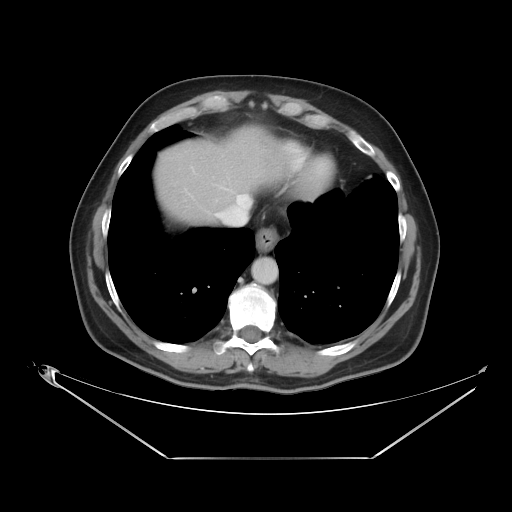
CT scan slice; Abdomen
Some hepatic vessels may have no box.
Hepatic vessel — x1=217 y1=194 x2=249 y2=221.